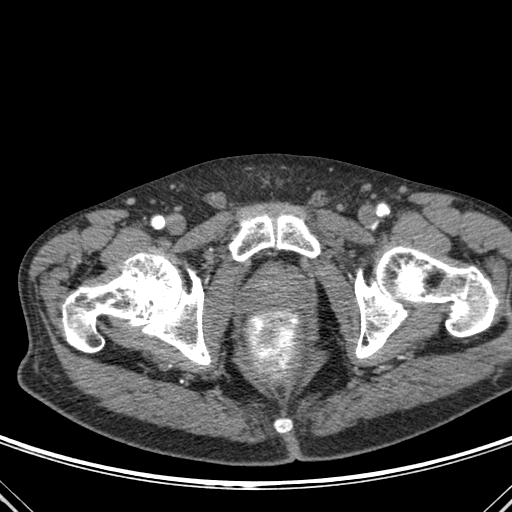
Image size 512x512, Computed tomography
<segmentation>
  <bone>(left=354, top=246, right=498, bottom=358), (left=62, top=250, right=210, bottom=365), (left=229, top=214, right=320, bottom=261), (left=275, top=419, right=291, bottom=432)</bone>
</segmentation>